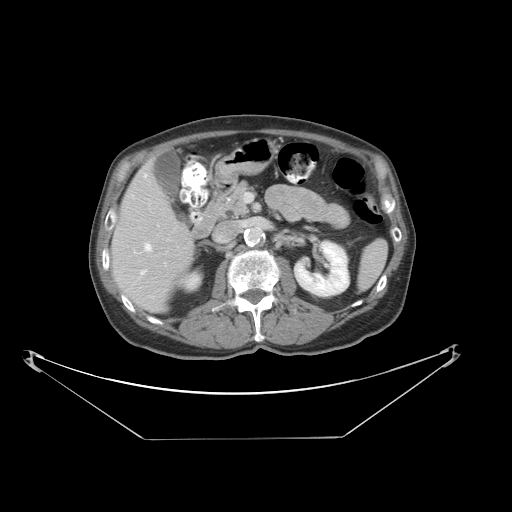
Computed tomography | 512x512 px | Abdomen
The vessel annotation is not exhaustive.
Hepatic vessel: bounding box 143 174 146 177, 217 235 224 242, 150 296 153 297, 144 243 151 251, 131 194 133 198, 140 270 146 274, 167 239 169 240.